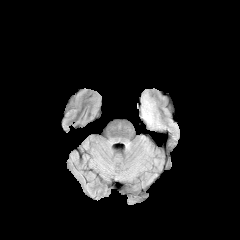
FLAIR MR image.
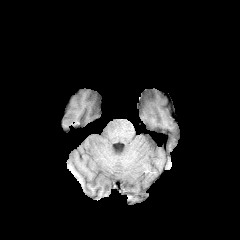
T1-weighted MR.
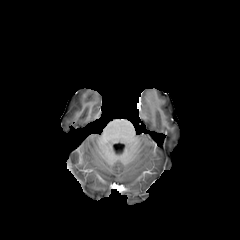
Post-contrast T1-weighted MR image.
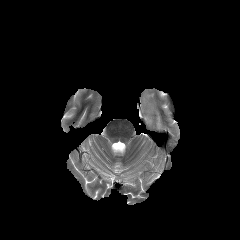
T2-weighted MR image.
Brain
Annotated regions:
* edema: {"x1": 141, "y1": 94, "x2": 161, "y2": 127}